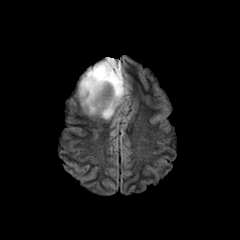
FLAIR magnetic resonance.
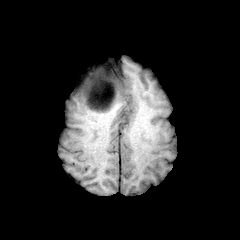
Same slice, T1-weighted MR image.
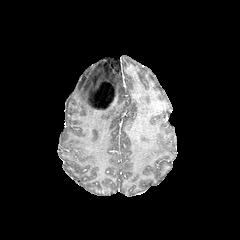
Post-contrast T1-weighted magnetic resonance.
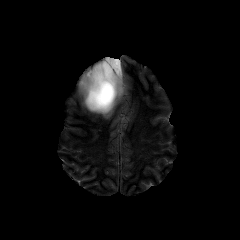
Same slice, T2-weighted MR image.
Edema — <bbox>78, 57, 128, 119</bbox>.
Non-enhancing tumor core — <bbox>85, 60, 124, 111</bbox>.